Field of view 240 mm wide, 1.00 mm slice spacing
FLAIR MRI.
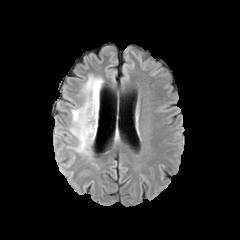
T1-weighted MRI.
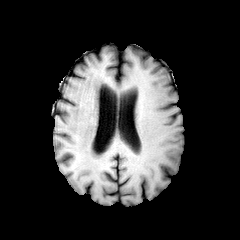
Post-contrast T1-weighted MR.
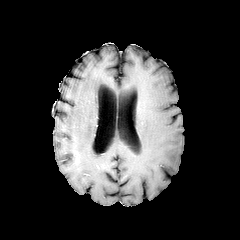
T2-weighted magnetic resonance.
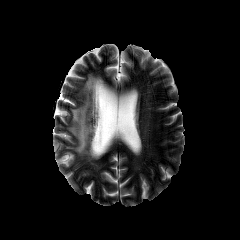
{"edema": ["68:75:103:157"]}